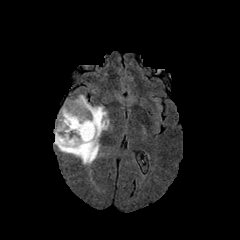
FLAIR magnetic resonance.
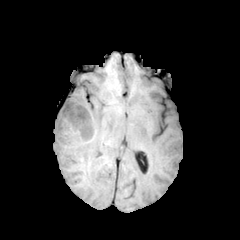
T1-weighted magnetic resonance.
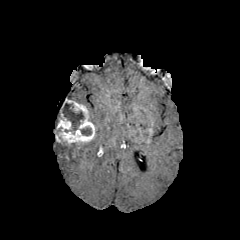
Post-contrast T1-weighted MR.
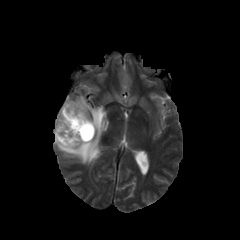
T2-weighted MR image of the same slice.
Brain; 240x240
non-enhancing tumor core: [62, 103, 92, 136], [69, 142, 81, 148] | enhancing tumor: [55, 98, 94, 148] | edema: [54, 93, 110, 165]